FLAIR magnetic resonance.
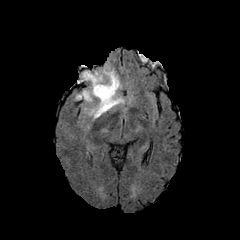
T1-weighted magnetic resonance.
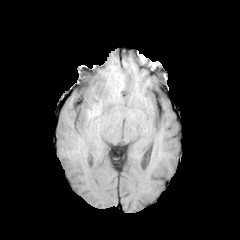
Post-contrast T1-weighted MR image.
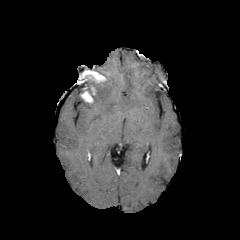
T2-weighted MR image.
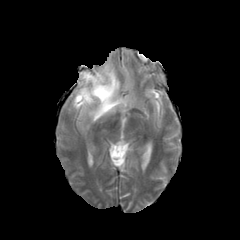
240x240 px; Head
edema:
  - (x1=88, y1=66, x2=125, y2=120)
enhancing_tumor:
  - (x1=77, y1=70, x2=106, y2=84)
  - (x1=80, y1=85, x2=96, y2=103)